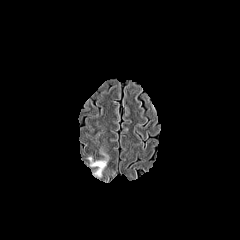
FLAIR MR image.
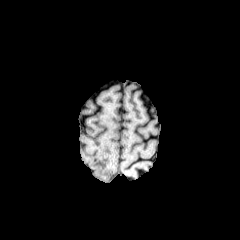
Same slice, T1-weighted MR image.
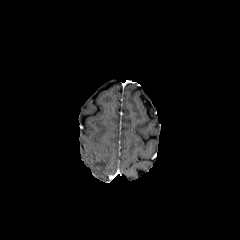
Post-contrast T1-weighted magnetic resonance of the same slice.
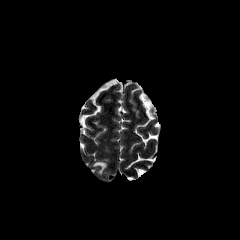
T2-weighted magnetic resonance of the same slice.
Annotated regions:
• edema: x1=91, y1=159, x2=107, y2=173